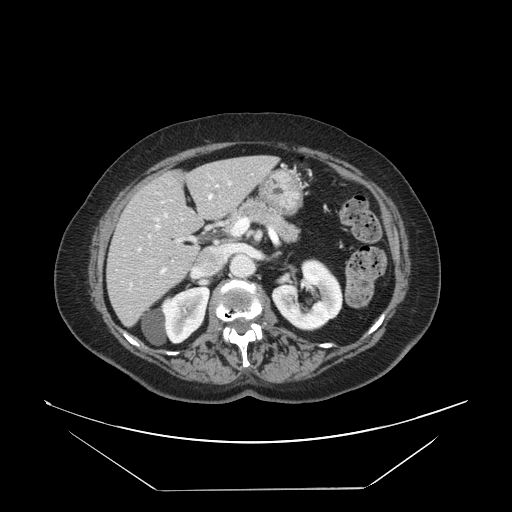
Abdomen. CT image. Pancreas at left=198, top=196, right=301, bottom=247.